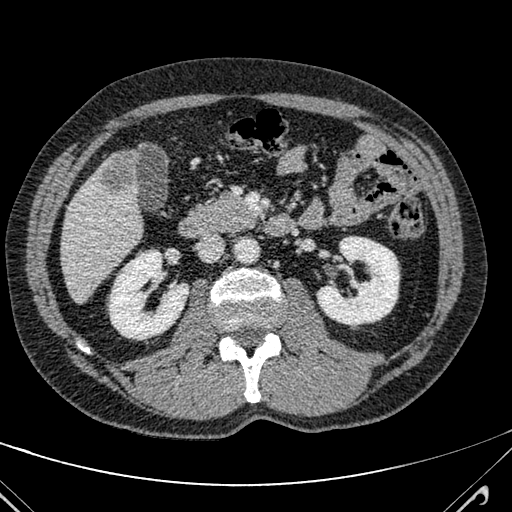 CT slice, Abdomen
Segmented structures:
* focal liver lesion: [x1=103, y1=150, x2=138, y2=190]
* liver: [x1=62, y1=151, x2=141, y2=302]